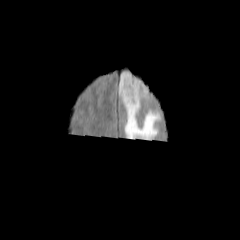
FLAIR magnetic resonance.
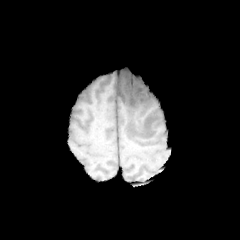
T1-weighted MR.
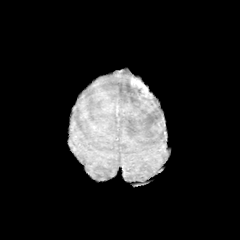
Post-contrast T1-weighted MRI.
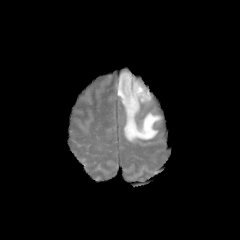
Same slice, T2-weighted MR.
Edema at box(117, 71, 163, 143).
Enhancing tumor at box(129, 77, 147, 93).